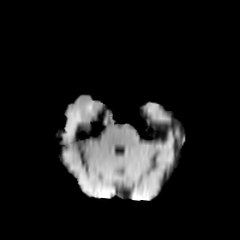
FLAIR MR.
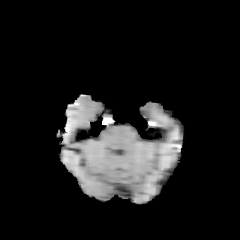
Same slice, T1-weighted MR image.
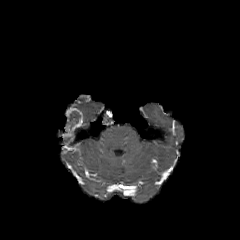
Post-contrast T1-weighted MR of the same slice.
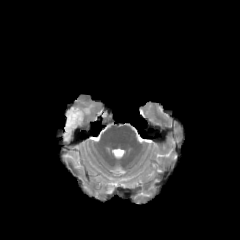
Same slice, T2-weighted MRI.
240x240 px
<segmentation>
  <non-enhancing_tumor_core>box=[66, 111, 80, 127]</non-enhancing_tumor_core>
  <enhancing_tumor>box=[62, 107, 84, 137]</enhancing_tumor>
</segmentation>